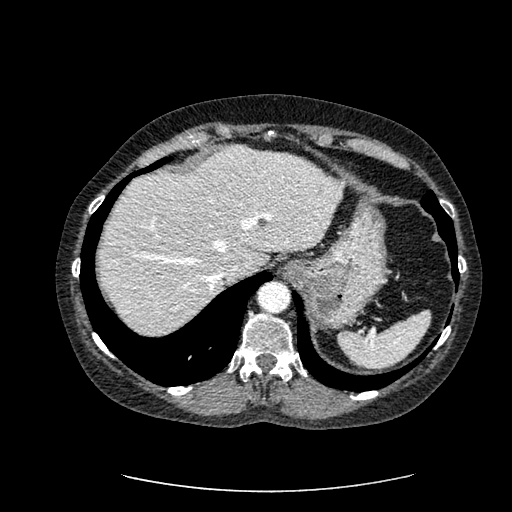

512x512 px. Computed tomography.

Liver = {"x1": 97, "y1": 146, "x2": 340, "y2": 334}.
Liver lesion = {"x1": 258, "y1": 218, "x2": 267, "y2": 227}.